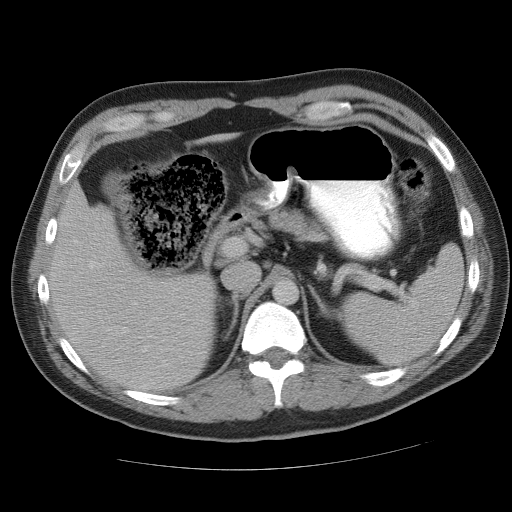 CT image, 512x512, Abdomen
Spleen — box(343, 246, 464, 365).